Slice 56/97. Abdomen. CT.

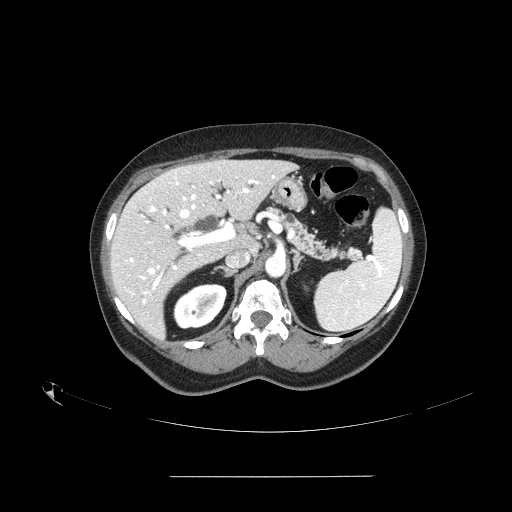 <segmentation>
  <pancreas>271 209 349 261</pancreas>
</segmentation>